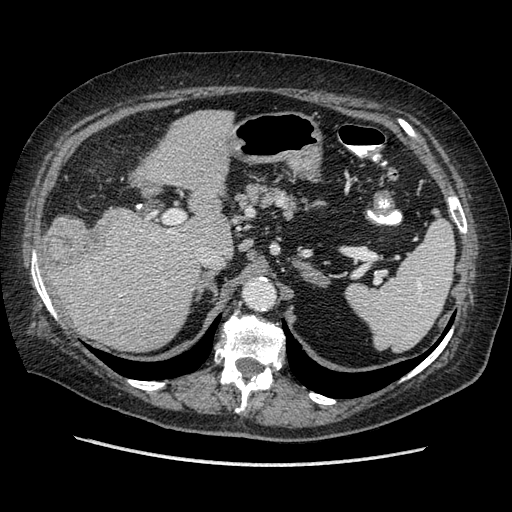
Abdomen, Computed tomography

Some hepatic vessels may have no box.
liver tumor: rect(48, 217, 120, 267)